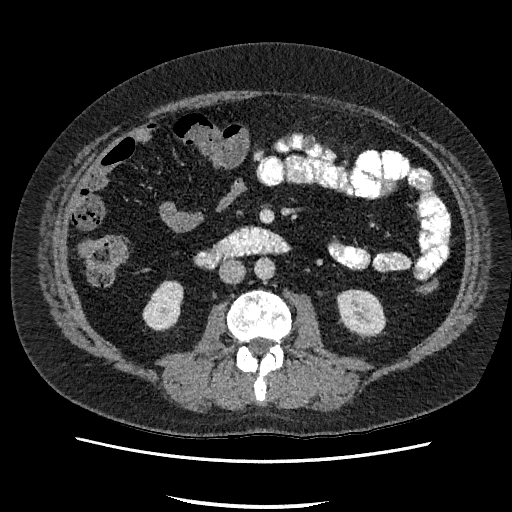

Abdomen | CT slice

<segmentation>
  <kidney>x1=144, y1=282, x2=181, y2=328; x1=338, y1=291, x2=383, y2=333</kidney>
</segmentation>